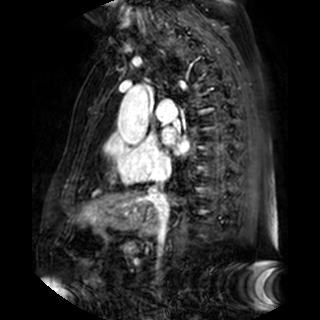 Magnetic resonance
2 left atrium regions are bounded by region(162, 127, 175, 143); region(174, 141, 188, 153).